Brain; Image size 240x240
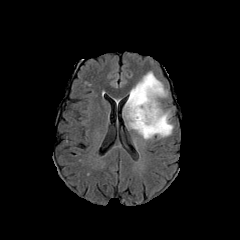
FLAIR magnetic resonance.
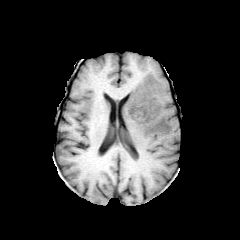
T1-weighted MR.
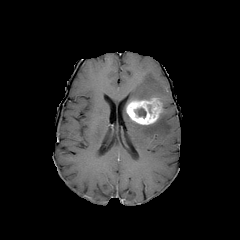
Post-contrast T1-weighted MRI.
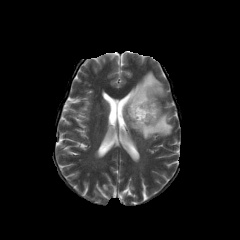
T2-weighted MRI.
Segmented structures:
* enhancing tumor: box=[125, 96, 162, 124]
* non-enhancing tumor core: box=[137, 108, 146, 116]
* edema: box=[123, 107, 173, 139]; box=[130, 71, 167, 99]